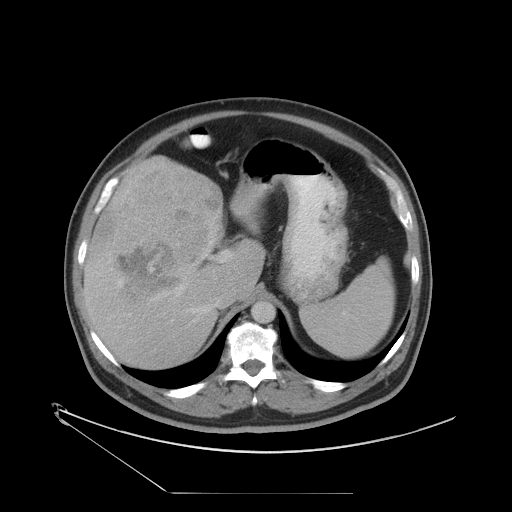
CT; Liver
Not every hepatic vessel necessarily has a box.
hepatic vessel: 157,314,163,316; 124,314,130,315; 174,286,184,297; 116,284,117,289; 172,297,174,299; 181,299,219,322; 122,326,124,328; 172,319,172,323; 216,251,232,261 | liver tumor: 91,165,223,307